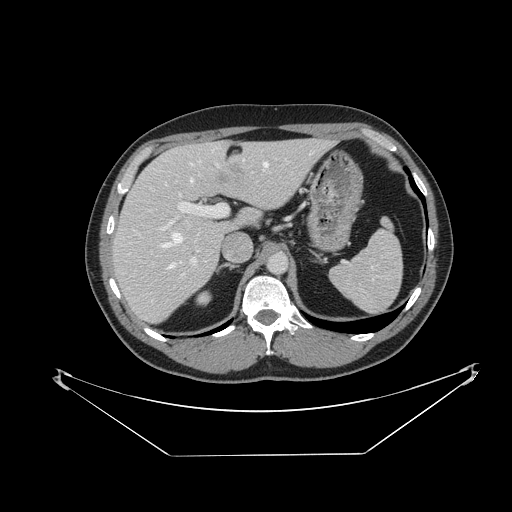

Abdomen. CT slice. Image size 512x512.

Spleen = box(331, 218, 402, 314).